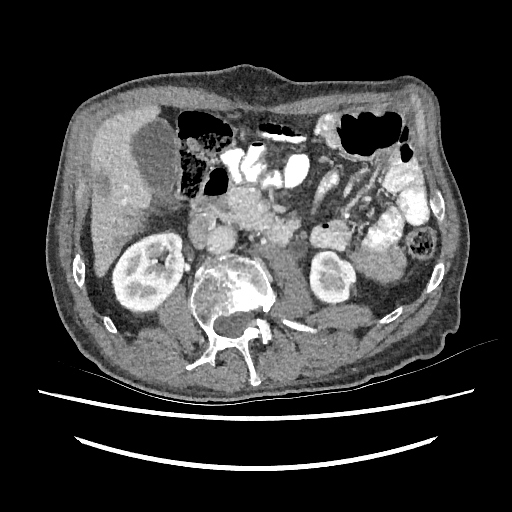
CT scan slice.
Kidney — (113, 233, 185, 310), (310, 251, 355, 302).
Liver — (90, 106, 159, 276).
Focal liver lesion — (120, 205, 142, 232), (105, 233, 127, 250), (95, 171, 110, 196).